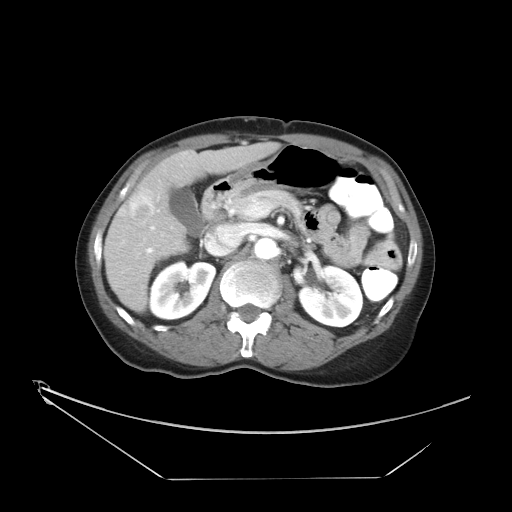

CT scan slice
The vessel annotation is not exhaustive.
Segmented structures:
- liver tumor: bbox=[130, 196, 155, 221]
- hepatic vessel: bbox=[147, 248, 152, 252]; bbox=[151, 226, 153, 229]; bbox=[161, 233, 162, 234]